Slice index 85
FLAIR magnetic resonance.
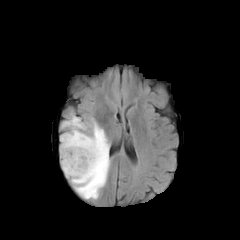
T1-weighted MRI.
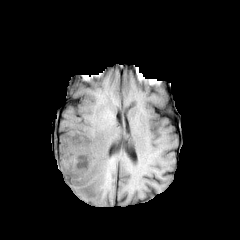
Post-contrast T1-weighted magnetic resonance.
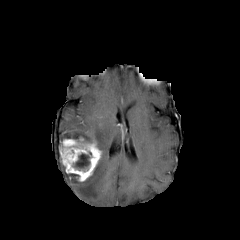
T2-weighted magnetic resonance.
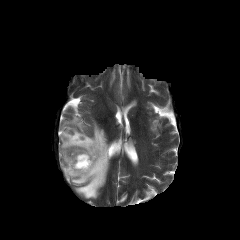
Enhancing tumor at box=[59, 136, 102, 182].
Non-enhancing tumor core at box=[75, 154, 89, 167].
Edema at box=[60, 115, 109, 199].